FLAIR MR image.
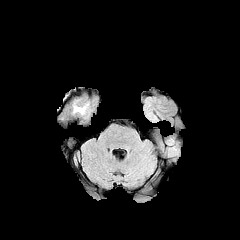
T1-weighted MR image.
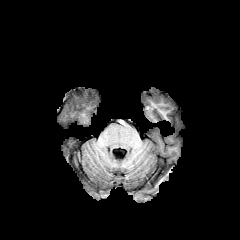
Post-contrast T1-weighted MRI.
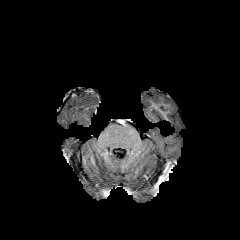
T2-weighted MRI.
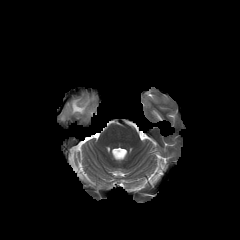
Findings:
- edema: [72, 99, 92, 118]